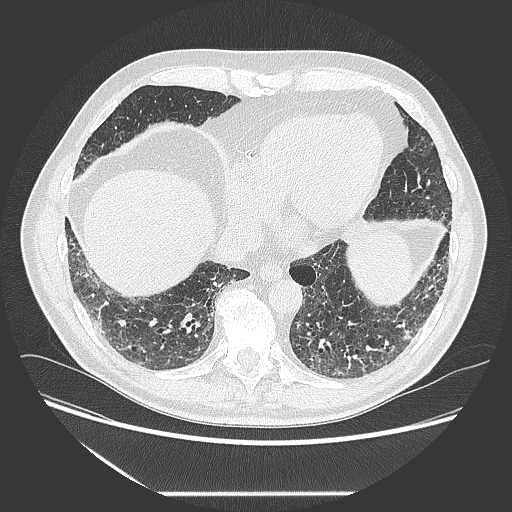

CT scan slice
The lung tumor appears at (x1=341, y1=217, x2=367, y2=243).